Brain, Image width 240 mm
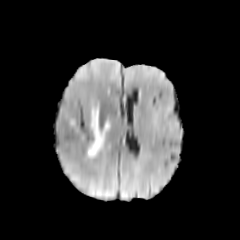
FLAIR MR image.
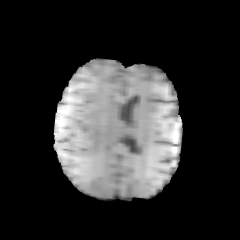
T1-weighted MR.
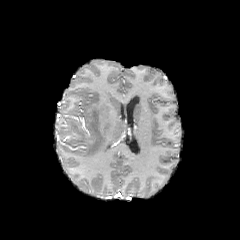
Post-contrast T1-weighted MR image.
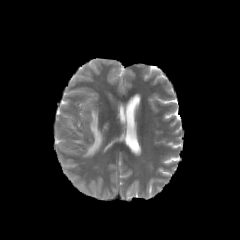
T2-weighted magnetic resonance of the same slice.
Edema at 84, 105, 110, 157.